Pelvis, CT, Slice index 72, 512x512 px

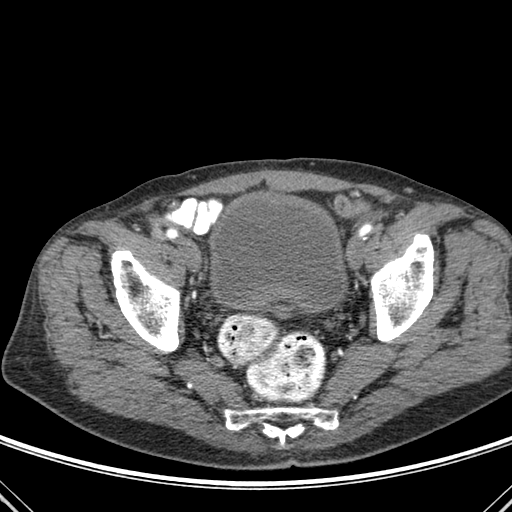 4 bone regions are bounded by 371 233 433 341, 262 423 304 445, 224 407 338 430, 111 250 179 351. The urinary bladder is at 206 196 348 307.